CT slice; 512x512 px 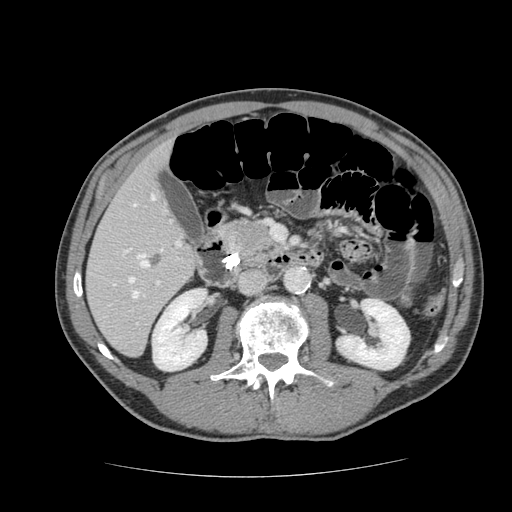
Pancreatic tumor: bbox(237, 223, 265, 243).
Pancreas: bbox(221, 216, 274, 273).